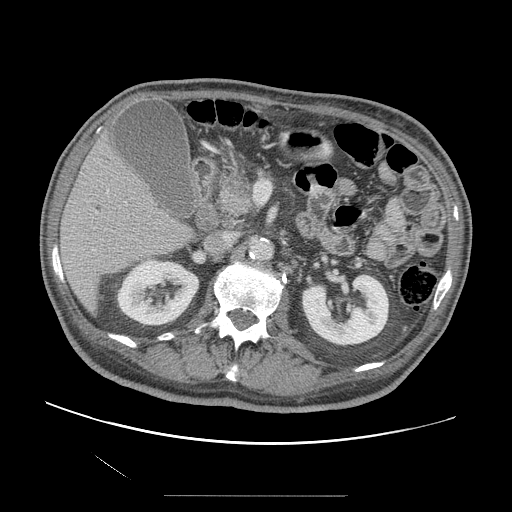
Computed tomography; 512x512 px
pancreatic_tumor:
  - bbox(228, 180, 249, 197)
pancreas:
  - bbox(215, 174, 255, 220)